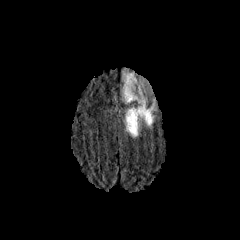
FLAIR MR image.
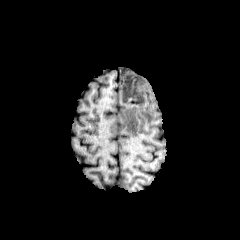
T1-weighted MR image of the same slice.
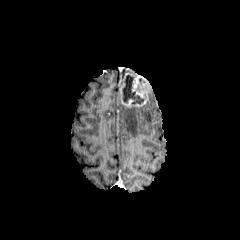
Post-contrast T1-weighted MR image.
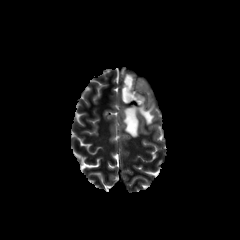
Same slice, T2-weighted MR.
edema:
  - (left=124, top=101, right=157, bottom=138)
enhancing_tumor:
  - (left=119, top=70, right=151, bottom=109)
non-enhancing_tumor_core:
  - (left=122, top=75, right=144, bottom=103)